Field of view 240x240 mm, Brain, Image size 240x240
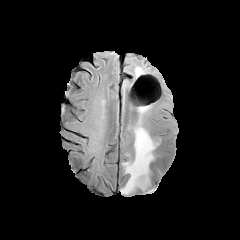
FLAIR MR.
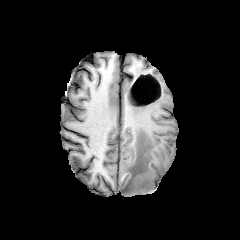
T1-weighted MR.
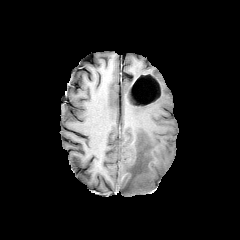
Post-contrast T1-weighted MR.
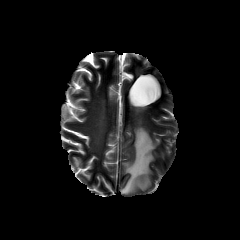
Same slice, T2-weighted MRI.
Edema at 120,127,158,194.
Non-enhancing tumor core at 135,162,143,171.